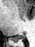 MRI

The posterior hippocampus is bounded by (10, 33, 24, 42).